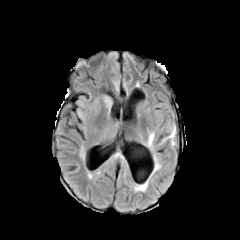
FLAIR MR image.
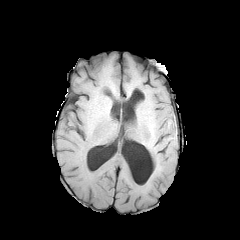
T1-weighted MRI of the same slice.
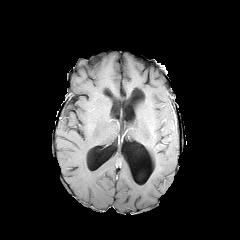
Post-contrast T1-weighted magnetic resonance of the same slice.
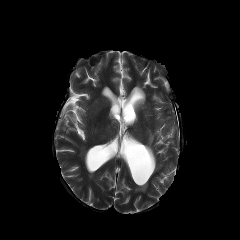
T2-weighted MRI.
Edema at (146,132,154,153), (159,124,175,144), (134,176,150,191), (151,154,161,175).